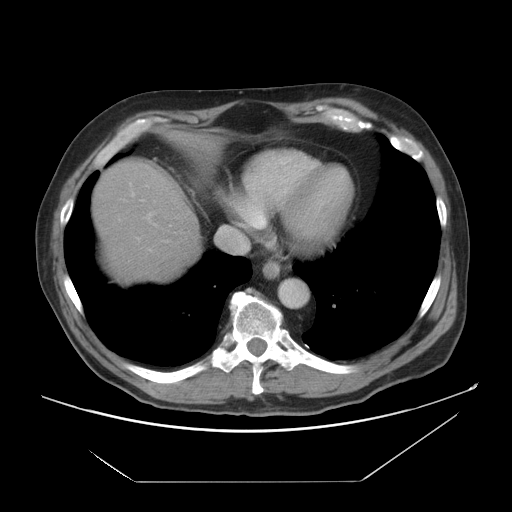

CT slice | Image size 512x512
2 liver regions are located at l=222, t=195, r=234, b=207; l=92, t=158, r=201, b=282.